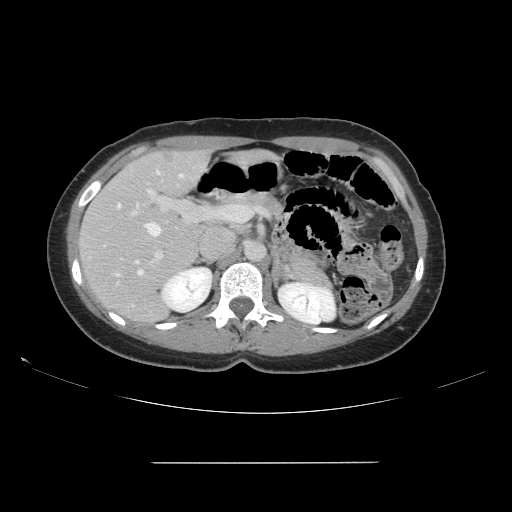
CT scan slice

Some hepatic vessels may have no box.
13 hepatic vessel regions are located at x1=161 y1=206 x2=165 y2=209, x1=117 y1=203 x2=120 y2=208, x1=149 y1=260 x2=153 y2=264, x1=138 y1=270 x2=142 y2=274, x1=145 y1=222 x2=160 y2=236, x1=135 y1=260 x2=138 y2=262, x1=155 y1=251 x2=162 y2=259, x1=131 y1=305 x2=133 y2=306, x1=132 y1=204 x2=140 y2=215, x1=114 y1=273 x2=119 y2=276, x1=179 y1=174 x2=185 y2=177, x1=156 y1=169 x2=159 y2=174, x1=148 y1=190 x2=169 y2=204.